240x240; Slice index 100
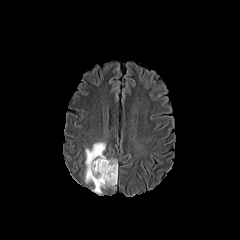
FLAIR MR.
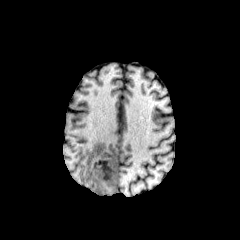
Same slice, T1-weighted MR image.
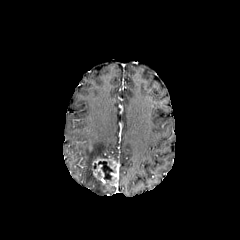
Post-contrast T1-weighted magnetic resonance.
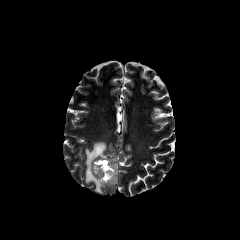
T2-weighted magnetic resonance of the same slice.
{"enhancing_tumor": ["92,164,104,184", "92,158,117,185"], "edema": ["84,141,106,192"], "non-enhancing_tumor_core": ["92,161,114,186"]}